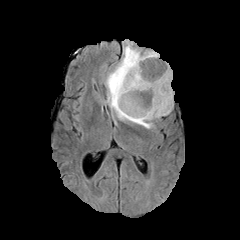
FLAIR MR.
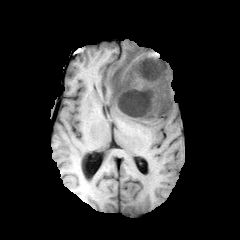
T1-weighted MRI of the same slice.
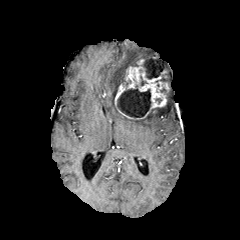
Post-contrast T1-weighted MR image of the same slice.
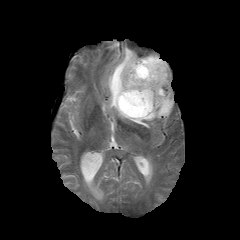
T2-weighted magnetic resonance of the same slice.
Brain
Non-enhancing tumor core — left=117, top=85, right=151, bottom=117; left=143, top=59, right=166, bottom=78.
Enhancing tumor — left=113, top=58, right=170, bottom=120.
Edema — left=104, top=43, right=172, bottom=128.